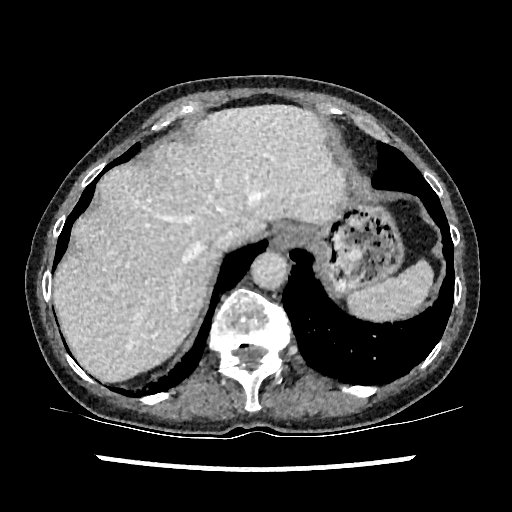
Image size 512x512. CT scan slice.
liver:
  - (54,107,344,381)